FLAIR MR.
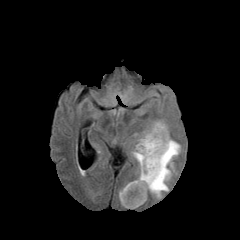
T1-weighted MR.
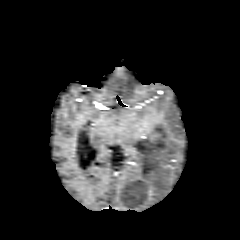
Post-contrast T1-weighted MR.
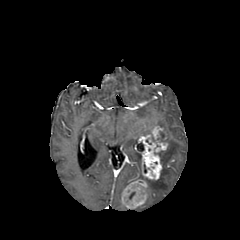
T2-weighted MR image.
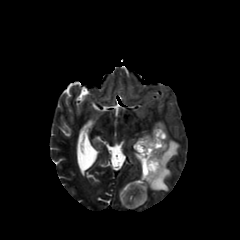
Brain.
enhancing tumor: 120,126,168,208 | edema: 148,135,180,198; 132,150,140,168 | non-enhancing tumor core: 136,142,143,152